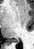 Hippocampus, MRI
Annotated regions:
• posterior hippocampus: {"x1": 10, "y1": 40, "x2": 18, "y2": 42}